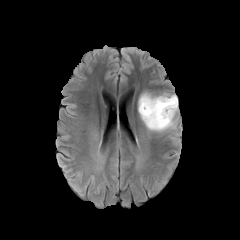
FLAIR MRI.
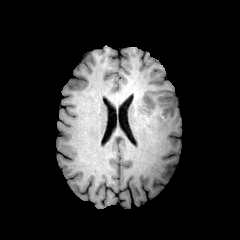
T1-weighted MR image.
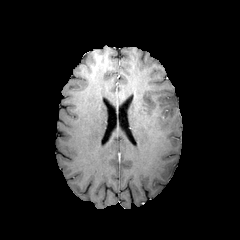
Same slice, post-contrast T1-weighted MR image.
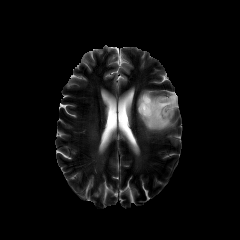
Same slice, T2-weighted magnetic resonance.
240x240, Brain
Edema — [x1=137, y1=90, x2=178, y2=133].
Non-enhancing tumor core — [x1=138, y1=98, x2=170, y2=122].